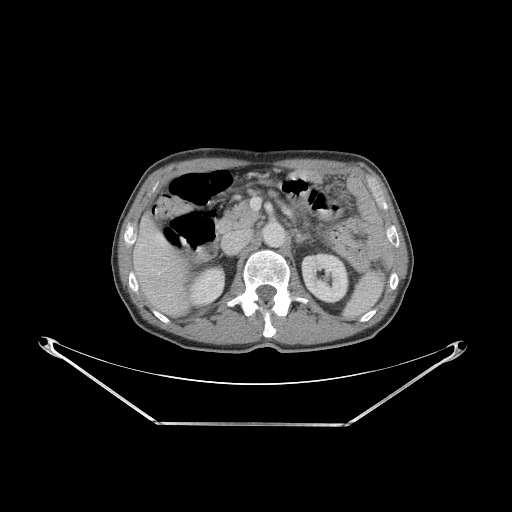
CT, 512x512 px
Segmented structures:
- bone: (x1=390, y1=274, x2=397, y2=289), (x1=154, y1=311, x2=168, y2=322), (x1=388, y1=228, x2=398, y2=245), (x1=238, y1=250, x2=291, y2=336), (x1=124, y1=229, x2=132, y2=241), (x1=361, y1=310, x2=375, y2=321), (x1=129, y1=273, x2=137, y2=290)
- kidney: (x1=190, y1=270, x2=222, y2=303), (x1=302, y1=255, x2=346, y2=301)
- liver: (x1=133, y1=214, x2=185, y2=317)